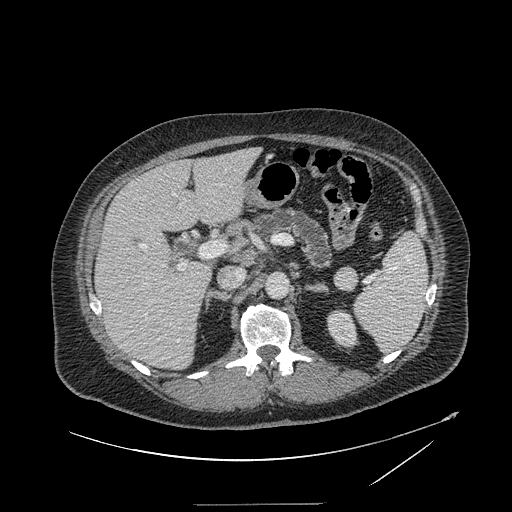 CT slice, Abdomen
Annotated regions:
• pancreas: (252, 209, 332, 268)